CT image

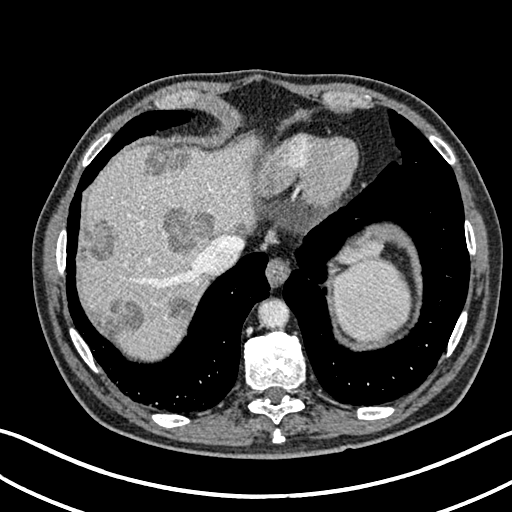 Focal liver lesion — (left=144, top=149, right=190, bottom=174), (left=237, top=224, right=246, bottom=232), (left=80, top=219, right=116, bottom=260), (left=108, top=302, right=141, bottom=329), (left=164, top=208, right=213, bottom=253), (left=172, top=297, right=191, bottom=323).
Liver — (left=79, top=137, right=256, bottom=359), (left=339, top=242, right=382, bottom=263).